Computed tomography; Slice 36/247 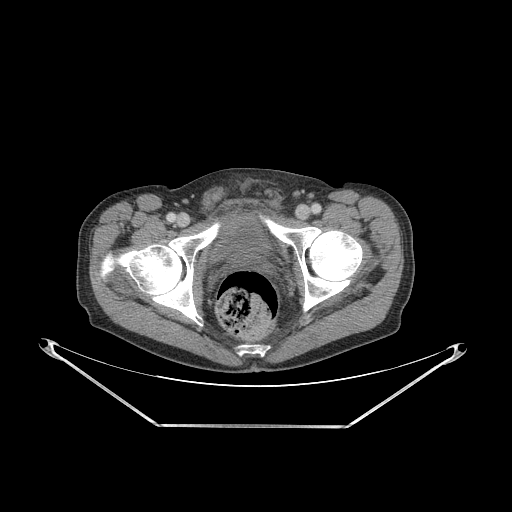

Annotated regions:
- bone: [239, 345, 264, 356], [101, 223, 219, 321], [265, 219, 362, 310]